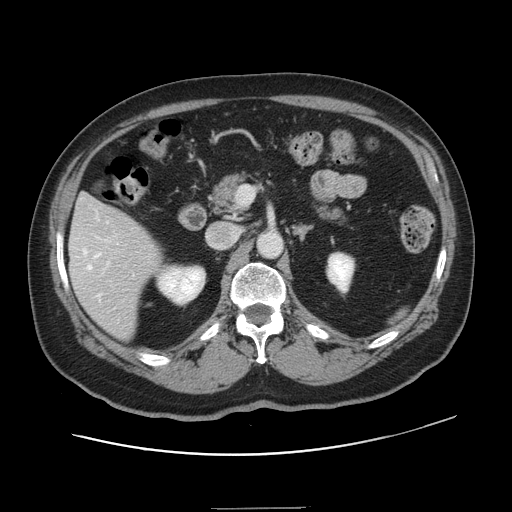

CT | Image size 512x512
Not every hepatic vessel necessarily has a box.
Findings:
* hepatic vessel: x1=83, y1=249, x2=86, y2=254; x1=97, y1=218, x2=98, y2=220; x1=96, y1=293, x2=101, y2=299; x1=88, y1=265, x2=91, y2=269; x1=94, y1=255, x2=98, y2=257; x1=106, y1=240, x2=108, y2=241